CT, 512x512
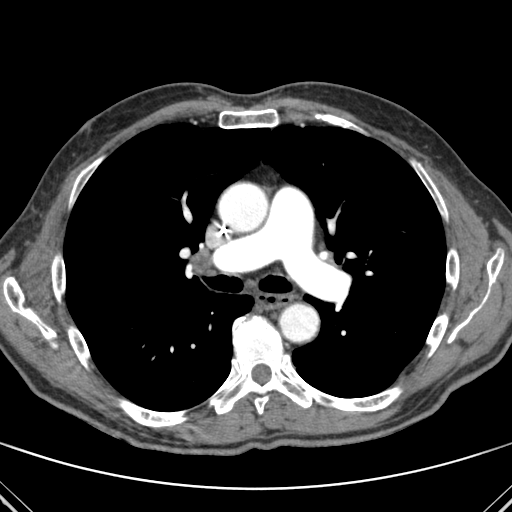

Bone = <bbox>119, 400, 186, 426</bbox>, <bbox>412, 161, 447, 218</bbox>, <bbox>51, 255, 65, 301</bbox>, <bbox>3, 277, 57, 347</bbox>, <bbox>446, 249, 459, 288</bbox>, <bbox>210, 315, 401, 414</bbox>, <bbox>219, 109, 278, 128</bbox>, <bbox>426, 314, 447, 356</bbox>, <bbox>68, 327, 89, 367</bbox>, <bbox>70, 157, 102, 202</bbox>, <bbox>316, 115, 351, 127</bbox>, <bbox>487, 251, 503, 285</bbox>, <bbox>448, 296, 487, 342</bbox>.
Lung = <bbox>64, 123, 446, 411</bbox>.